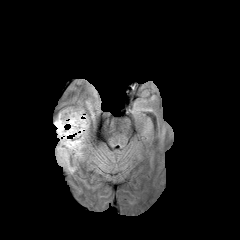
FLAIR MR image.
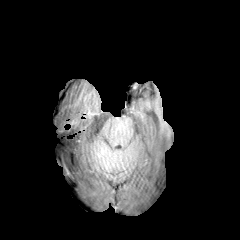
T1-weighted MR.
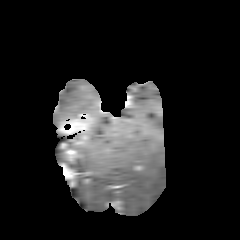
Post-contrast T1-weighted MRI of the same slice.
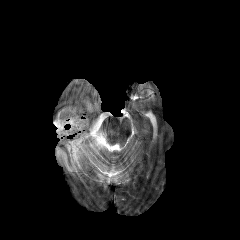
T2-weighted MR of the same slice.
{"enhancing_tumor": ["bbox(58, 115, 88, 160)"], "edema": ["bbox(54, 107, 84, 127)", "bbox(56, 129, 87, 173)"]}